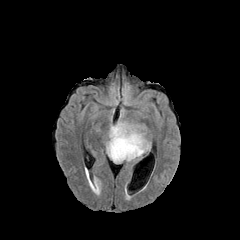
FLAIR MR image.
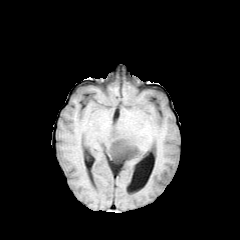
Same slice, T1-weighted MR image.
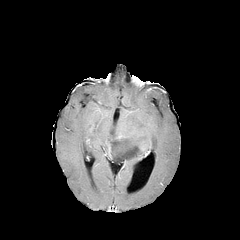
Post-contrast T1-weighted MRI.
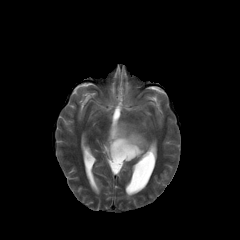
Same slice, T2-weighted MR image.
Head, 240x240
Edema at left=108, top=84, right=131, bottom=106; left=104, top=105, right=152, bottom=161.
Enhancing tumor at left=118, top=134, right=136, bottom=139.
Non-enhancing tumor core at left=110, top=136, right=141, bottom=163.